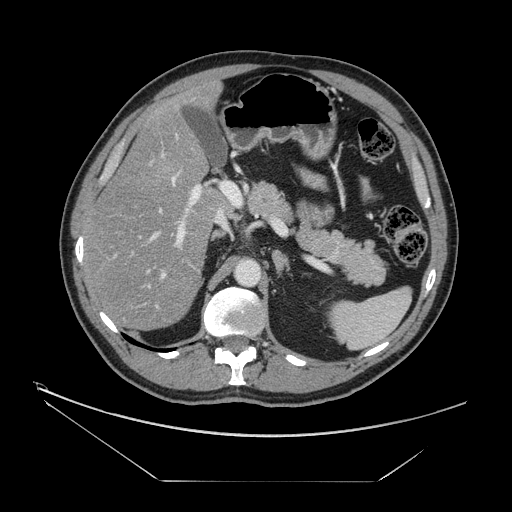

512x512. Liver. Computed tomography.
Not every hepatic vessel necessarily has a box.
hepatic vessel: l=172, t=178, r=174, b=182; l=218, t=210, r=222, b=214; l=178, t=224, r=184, b=243; l=162, t=274, r=164, b=276; l=190, t=185, r=199, b=203; l=186, t=209, r=187, b=210; l=152, t=234, r=156, b=238